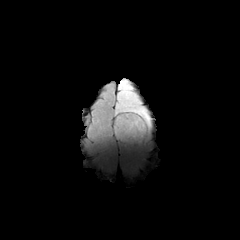
FLAIR MR.
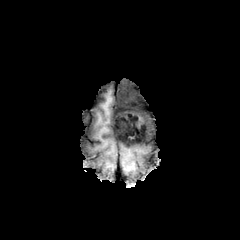
T1-weighted MR image.
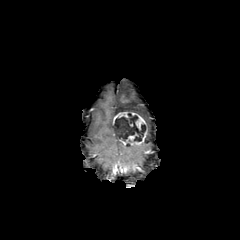
Post-contrast T1-weighted MRI.
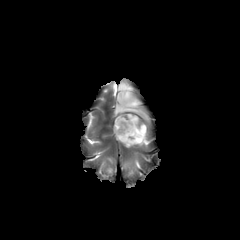
Same slice, T2-weighted MRI.
Brain; 240x240 px
<segmentation>
  <edema>(left=116, top=79, right=149, bottom=125)</edema>
  <non-enhancing_tumor_core>(left=112, top=113, right=146, bottom=141)</non-enhancing_tumor_core>
  <enhancing_tumor>(left=113, top=112, right=146, bottom=129), (left=119, top=127, right=147, bottom=145)</enhancing_tumor>
</segmentation>